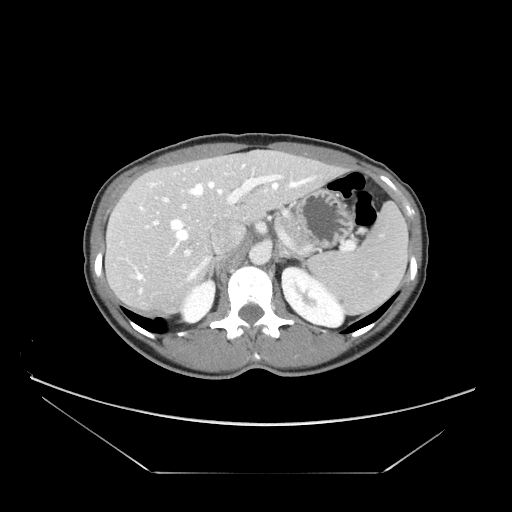

CT slice. Abdomen. The pancreas is bounded by bbox=[278, 217, 309, 247].